Field of view 34 mm wide, 1.00 mm slice spacing, MR
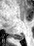 Posterior hippocampus at [x1=16, y1=35, x2=23, y2=40].